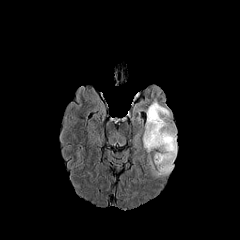
FLAIR MRI.
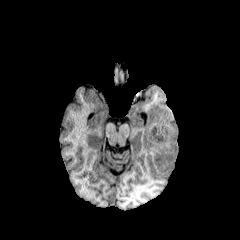
T1-weighted MR.
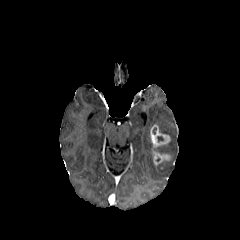
Post-contrast T1-weighted magnetic resonance.
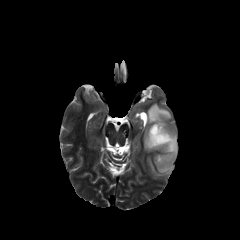
T2-weighted magnetic resonance.
Head
Edema — x1=142 y1=103 x2=177 y2=175.
Enhancing tumor — x1=153 y1=150 x2=171 y2=166, x1=149 y1=124 x2=169 y2=148.